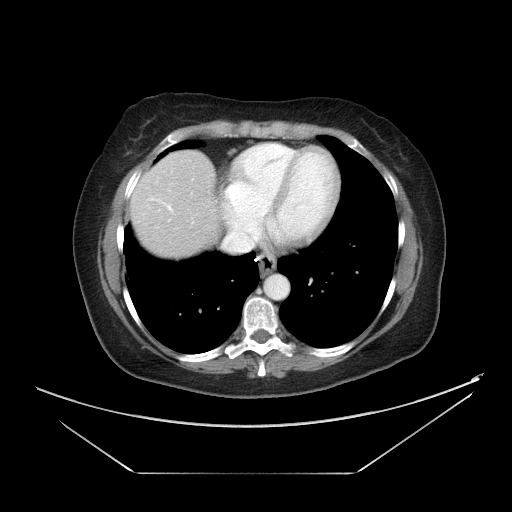
CT image | Liver
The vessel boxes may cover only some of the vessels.
3 hepatic vessel regions are bounded by bbox(149, 199, 171, 210); bbox(227, 234, 231, 239); bbox(230, 220, 240, 229).